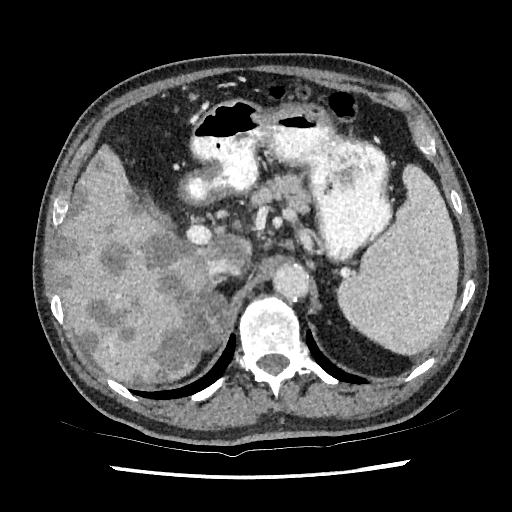
CT image
• liver: x1=165 y1=358 x2=197 y2=380, x1=59 y1=146 x2=215 y2=381, x1=232 y1=237 x2=251 y2=266
• hepatic lesion: x1=105 y1=224 x2=114 y2=233, x1=145 y1=230 x2=198 y2=267, x1=59 y1=239 x2=86 y2=262, x1=155 y1=271 x2=194 y2=312, x1=79 y1=334 x2=99 y2=350, x1=66 y1=186 x2=89 y2=221, x1=95 y1=159 x2=103 y2=169, x1=211 y1=236 x2=246 y2=263, x1=59 y1=268 x2=74 y2=290, x1=142 y1=329 x2=199 y2=381, x1=97 y1=241 x2=128 y2=276, x1=87 y1=297 x2=136 y2=345, x1=126 y1=194 x2=143 y2=215, x1=134 y1=374 x2=141 y2=381